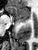

Magnetic resonance, Medial temporal lobe, Image size 38x50
The anterior hippocampus appears at (x1=7, y1=6, x2=29, y2=22).